Field of view 240 mm wide, 1.00 mm slice spacing; Brain; 240x240 px
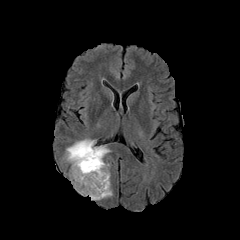
FLAIR magnetic resonance.
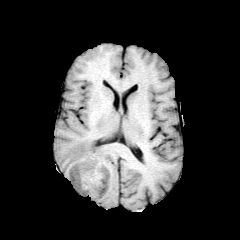
T1-weighted MRI.
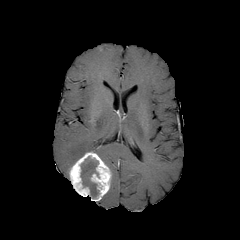
Same slice, post-contrast T1-weighted magnetic resonance.
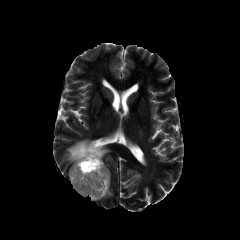
T2-weighted MR image.
The enhancing tumor is located at 69 150 110 200. The non-enhancing tumor core is located at 80 157 98 196. The edema is located at 65 138 110 165.